512x512 px | Computed tomography | Field of view 338 mm wide, 1.20 mm slice spacing

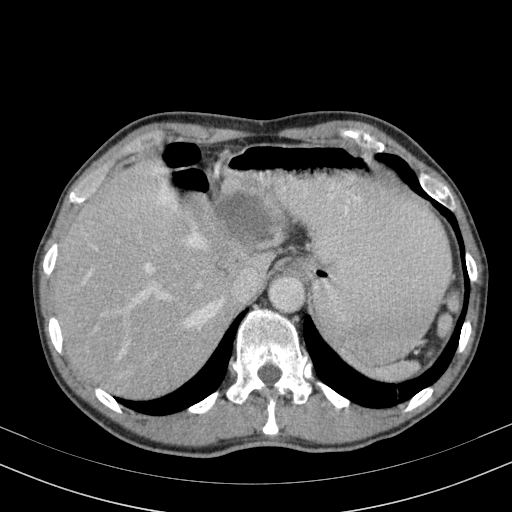

Findings:
- liver lesion: left=214, top=192, right=275, bottom=243
- liver: left=55, top=158, right=285, bottom=400